Head
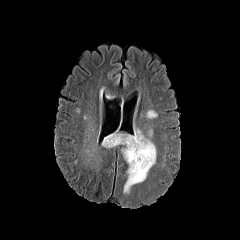
FLAIR MR.
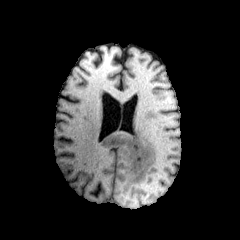
T1-weighted MRI.
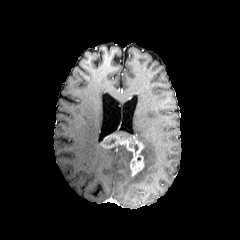
Post-contrast T1-weighted magnetic resonance of the same slice.
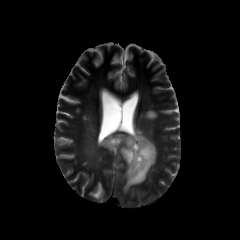
T2-weighted MR image.
2 edema regions appear at <bbox>120, 121, 156, 192</bbox>, <bbox>139, 109, 158, 119</bbox>. The enhancing tumor is located at <bbox>101, 133, 144, 176</bbox>.